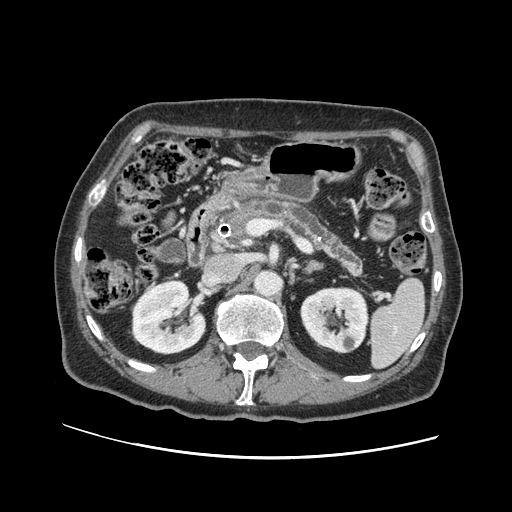
CT slice

The pancreas is bounded by (left=204, top=195, right=366, bottom=279).